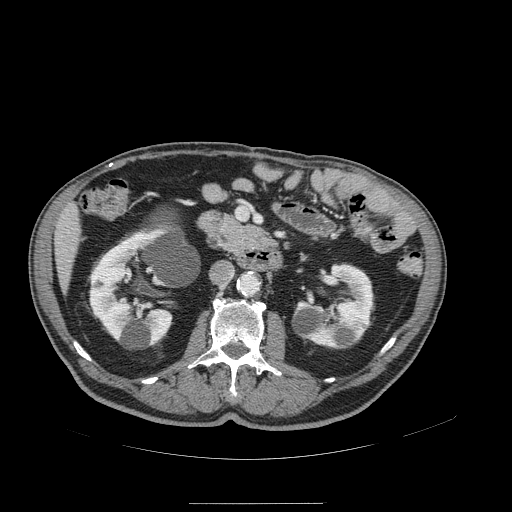
CT slice. Image size 512x512.

{"pancreas": ["205,212,282,257"]}